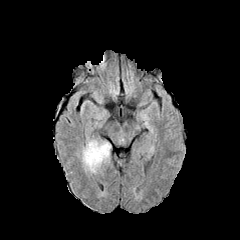
FLAIR MRI.
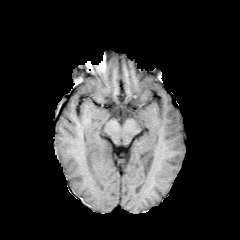
T1-weighted MRI.
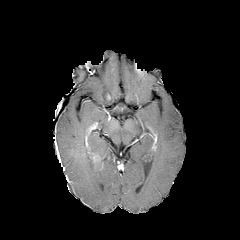
Post-contrast T1-weighted MR image of the same slice.
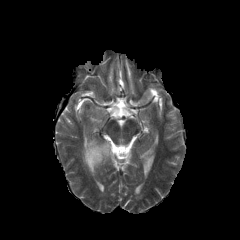
T2-weighted MR image.
Enhancing tumor: bounding box bbox(89, 151, 101, 163).
Edema: bounding box bbox(79, 138, 111, 175).